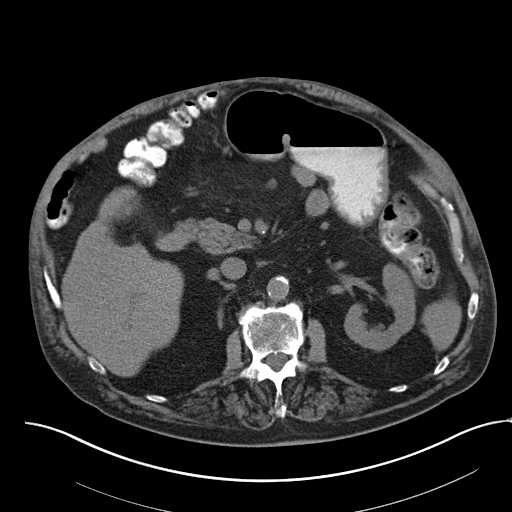 512x512, CT image

The spleen lies within bbox(424, 296, 460, 348).